FLAIR magnetic resonance.
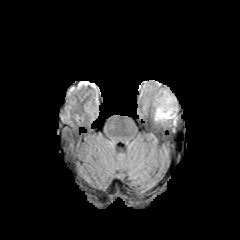
T1-weighted magnetic resonance.
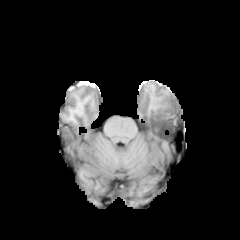
Post-contrast T1-weighted MRI.
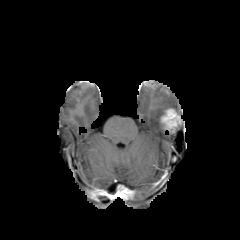
T2-weighted MR.
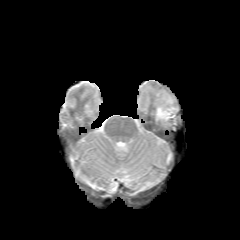
The edema appears at (left=153, top=90, right=177, bottom=126).